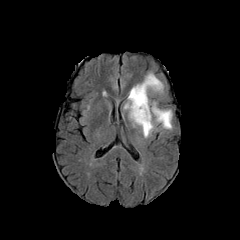
FLAIR magnetic resonance.
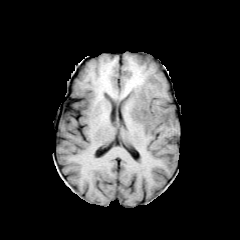
T1-weighted magnetic resonance of the same slice.
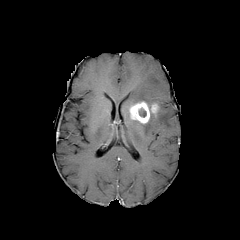
Post-contrast T1-weighted MR of the same slice.
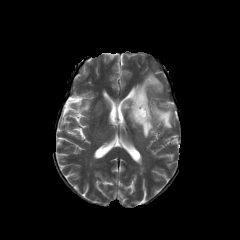
Same slice, T2-weighted MR image.
Brain
The non-enhancing tumor core is at [138,108,146,116]. 2 edema regions are located at [132,107,172,137], [125,73,162,105]. The enhancing tumor lies within [124,102,159,124].